FLAIR MR image.
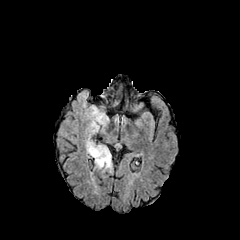
T1-weighted MRI.
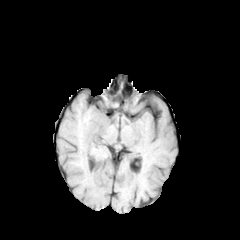
Post-contrast T1-weighted MRI.
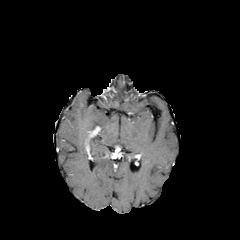
T2-weighted magnetic resonance.
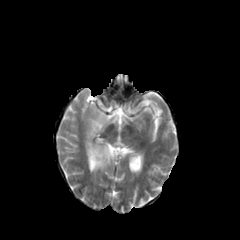
<segmentation>
  <edema>[85, 105, 112, 172]</edema>
  <enhancing_tumor>[90, 126, 99, 135]</enhancing_tumor>
</segmentation>